Slice 53/111; Image size 512x512; CT slice

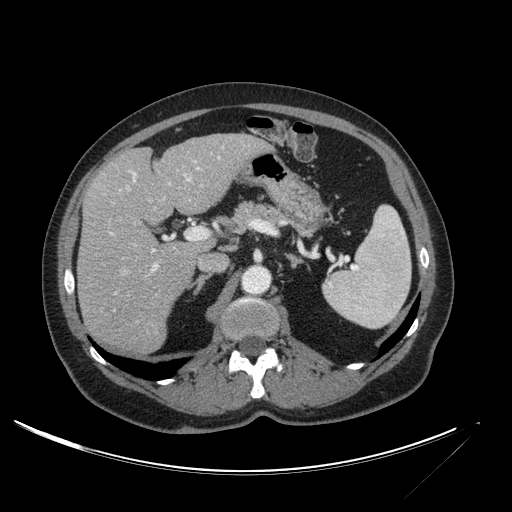

Liver: box(78, 134, 274, 352).